FLAIR MR image.
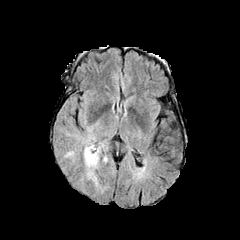
T1-weighted MR.
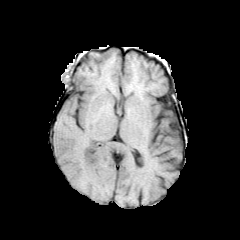
Post-contrast T1-weighted MRI.
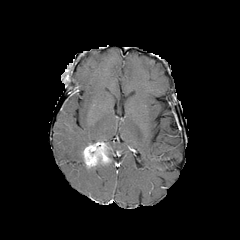
T2-weighted magnetic resonance.
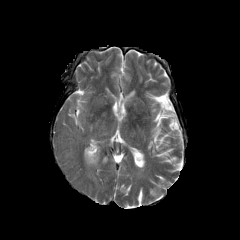
Enhancing tumor: left=83, top=143, right=110, bottom=167.
Edema: left=84, top=159, right=101, bottom=189; left=72, top=121, right=99, bottom=156; left=99, top=139, right=109, bottom=156.